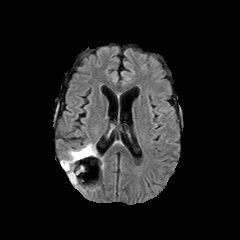
FLAIR MRI.
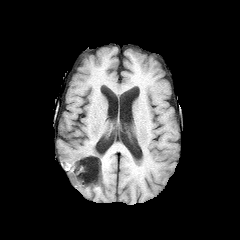
T1-weighted magnetic resonance.
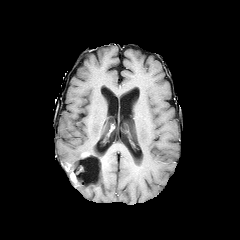
Post-contrast T1-weighted MRI.
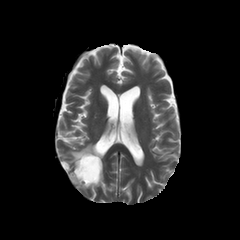
T2-weighted MR image.
Brain
non-enhancing tumor core: <box>63,147,96,177</box> | edema: <box>60,143,102,169</box>